240x240 px. Brain. Slice 75 of 155.
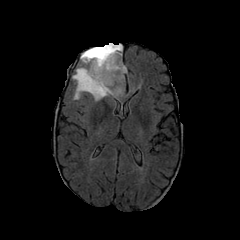
FLAIR MRI.
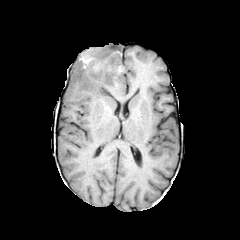
T1-weighted MR image.
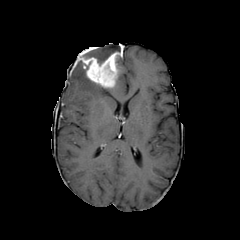
Same slice, post-contrast T1-weighted MR.
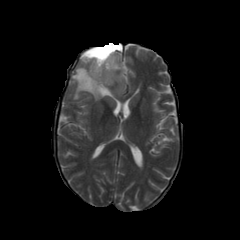
T2-weighted magnetic resonance.
2 non-enhancing tumor core regions are bounded by [85, 44, 120, 63], [78, 65, 88, 79]. The edema is bounded by [71, 56, 127, 101]. The enhancing tumor appears at [78, 45, 123, 87].